Abdomen. Field of view 400x400 mm. CT. Slice index 456.

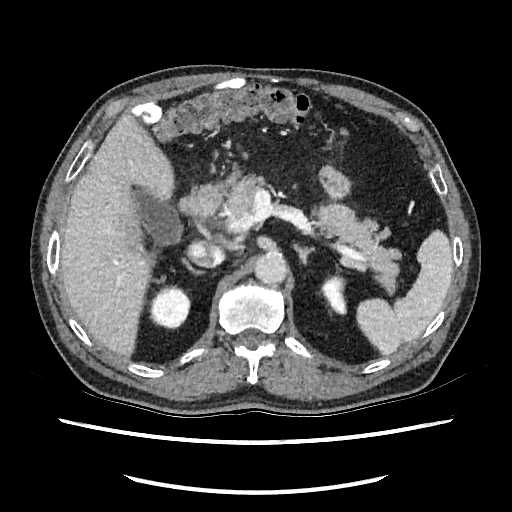 Kidney: region(150, 286, 190, 328); region(326, 278, 346, 314).
Liver: region(64, 116, 172, 353).
Hepatic lesion: region(128, 227, 150, 264).